FLAIR MRI.
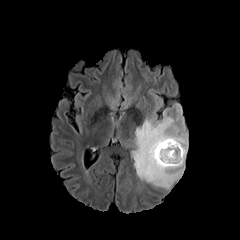
T1-weighted MRI.
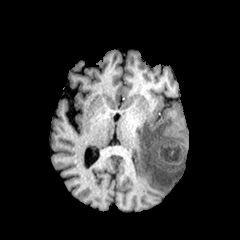
Post-contrast T1-weighted magnetic resonance.
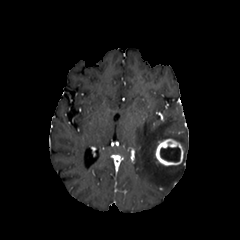
T2-weighted magnetic resonance.
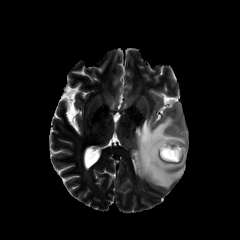
Head
The edema is at bbox(134, 112, 188, 189). The non-enhancing tumor core appears at bbox(160, 146, 180, 162). The enhancing tumor appears at bbox(155, 139, 183, 165).